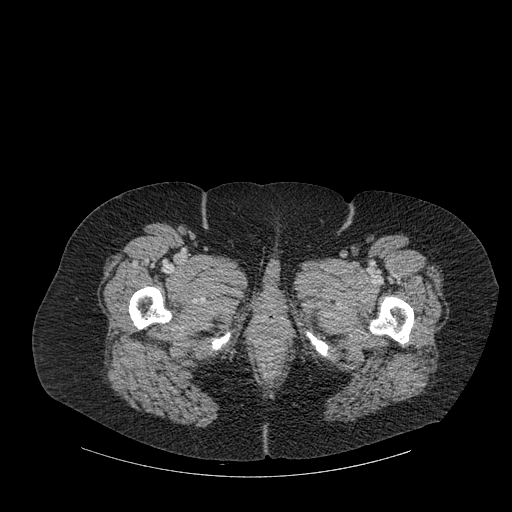 CT. 512x512.
bone: bbox(370, 297, 413, 343); bbox(212, 333, 229, 349); bbox(129, 286, 171, 329); bbox(307, 332, 328, 355)